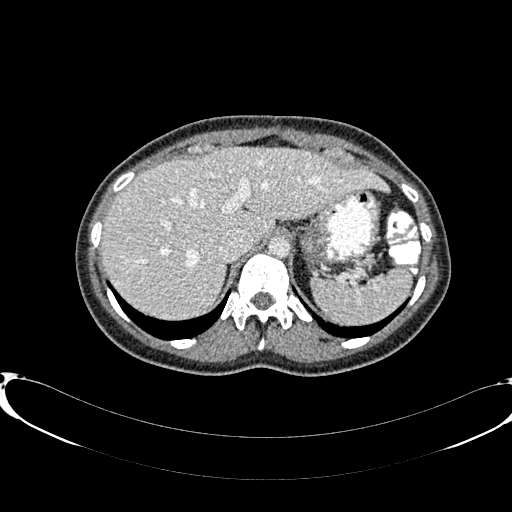
CT scan slice.
The liver appears at 102,147,389,317.